Field of view 368 mm wide, 2.50 mm slice spacing, CT image, Abdomen

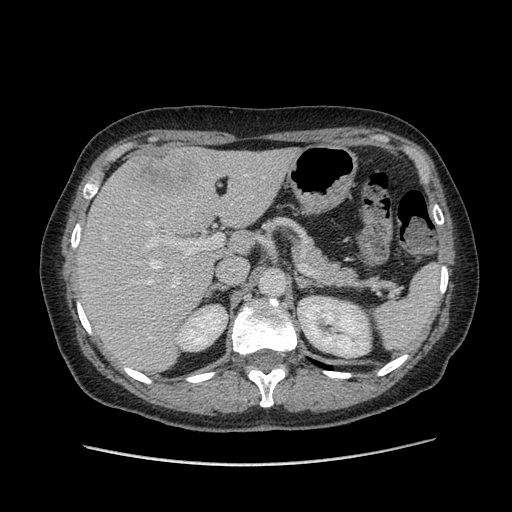
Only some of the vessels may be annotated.
{"hepatic_vessel": ["145,233,223,260", "233,247,234,248", "173,277,178,285", "255,236,260,241", "146,221,151,227"], "liver_tumor": ["131,148,215,191"]}